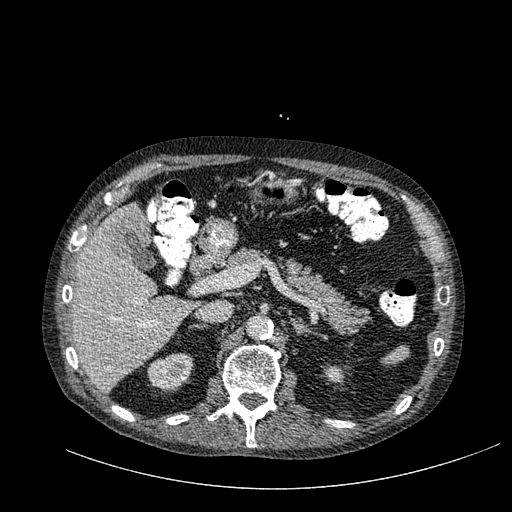

CT image

liver:
  - <box>74,202,201,389</box>
liver_lesion:
  - <box>107,212,148,261</box>
kidney:
  - <box>147,353,193,391</box>
  - <box>324,365,344,383</box>